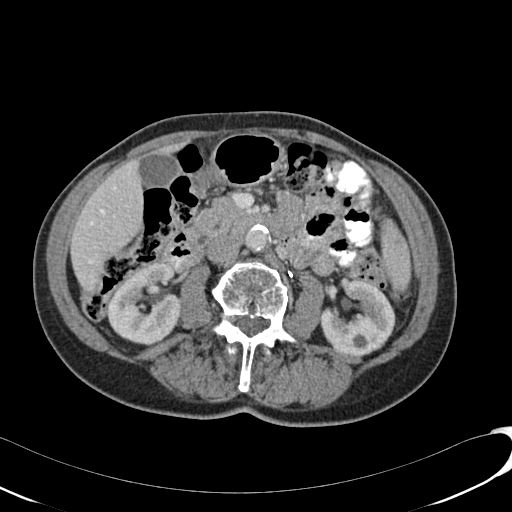 Image size 512x512. Liver. Computed tomography. {"kidney": ["(x1=107, y1=262, x2=180, y2=343)", "(x1=321, y1=279, x2=394, y2=355)"], "liver": ["(x1=72, y1=159, x2=142, y2=288)", "(x1=158, y1=143, x2=184, y2=153)"]}